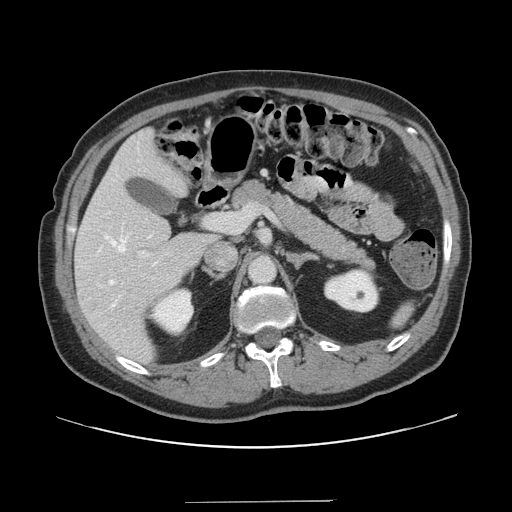

CT. Image size 512x512. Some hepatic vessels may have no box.
<segmentation>
  <hepatic_vessel>rect(112, 302, 115, 306); rect(105, 235, 126, 251); rect(109, 280, 114, 284); rect(138, 251, 149, 256); rect(210, 206, 253, 231)</hepatic_vessel>
</segmentation>